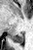
33x50 px; MRI
<segmentation>
  <posterior_hippocampus>bbox=[12, 33, 23, 42]</posterior_hippocampus>
</segmentation>